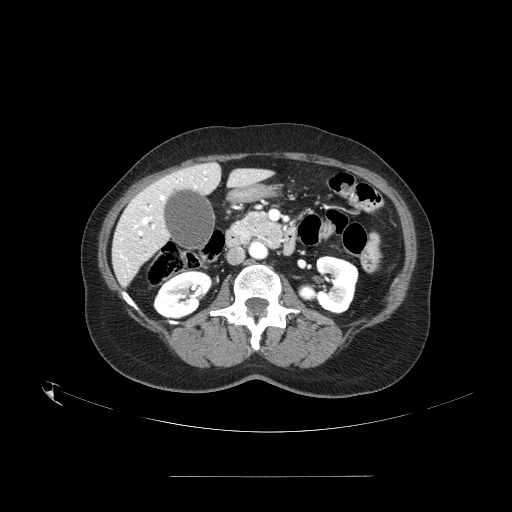

Abdomen. CT image.
Pancreas: bounding box 234 212 282 248.